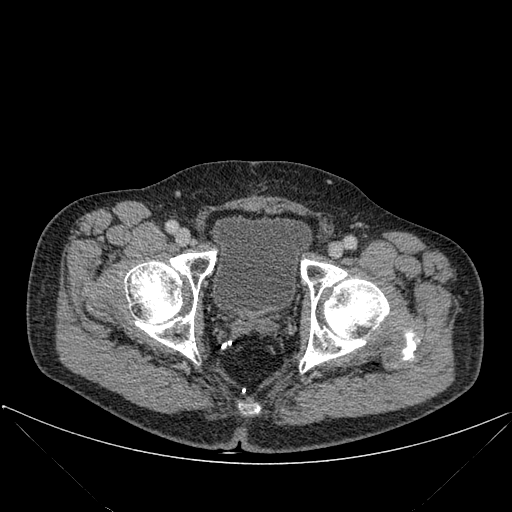

Lower abdomen | CT
The urinary bladder is at <bbox>211, 216, 312, 323</bbox>. 4 bone regions appear at <bbox>124, 251, 216, 362</bbox>, <bbox>402, 331, 415, 359</bbox>, <bbox>239, 404, 259, 413</bbox>, <bbox>299, 259, 389, 372</bbox>.